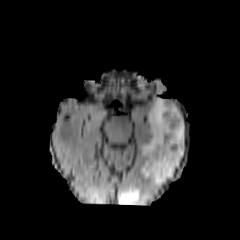
FLAIR MR.
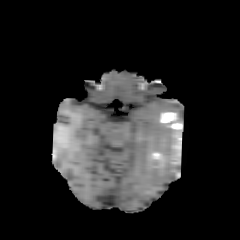
T1-weighted magnetic resonance of the same slice.
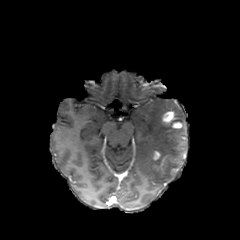
Post-contrast T1-weighted MRI of the same slice.
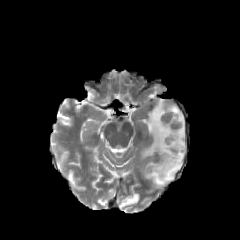
T2-weighted MR.
Brain, Image size 240x240
3 non-enhancing tumor core regions are located at 170:128:185:148, 162:116:182:127, 171:153:182:163. 2 enhancing tumor regions are bounded by 172:121:182:128, 163:111:175:123. 2 edema regions appear at 141:97:186:185, 120:194:139:204.